Slice 45/155; Brain
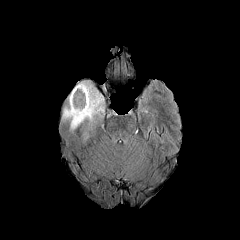
FLAIR magnetic resonance.
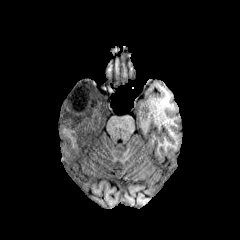
Same slice, T1-weighted MR image.
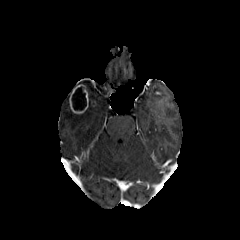
Post-contrast T1-weighted magnetic resonance.
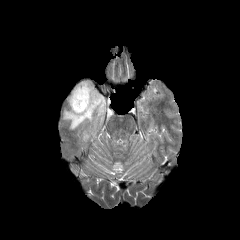
T2-weighted MR of the same slice.
Edema = box(60, 81, 105, 131).
Non-enhancing tumor core = box(71, 86, 86, 110).
Enhancing tumor = box(69, 84, 88, 113).